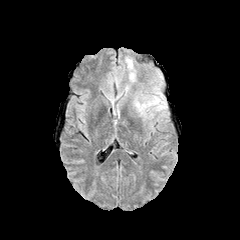
FLAIR MR image.
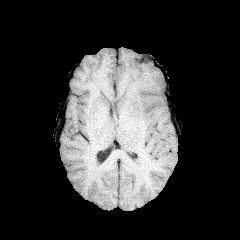
Same slice, T1-weighted magnetic resonance.
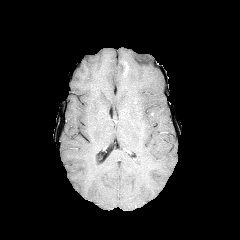
Same slice, post-contrast T1-weighted magnetic resonance.
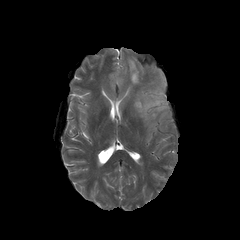
T2-weighted MR image of the same slice.
Head
Edema = bbox=[128, 61, 137, 83]; bbox=[134, 86, 165, 121].